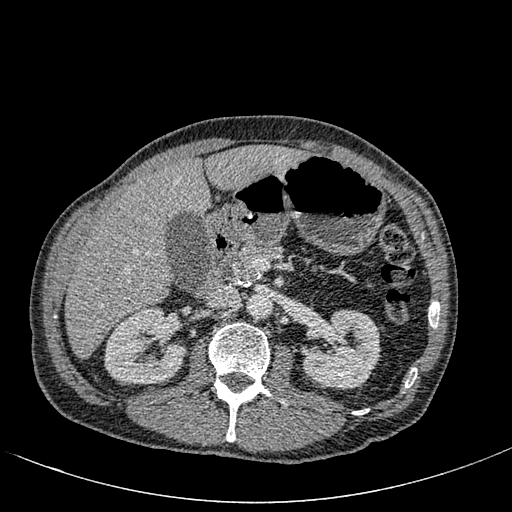
CT scan slice, Image size 512x512
• liver: l=206, t=146, r=304, b=190; l=66, t=159, r=210, b=358
• kidney: l=104, t=308, r=185, b=383; l=301, t=310, r=379, b=389